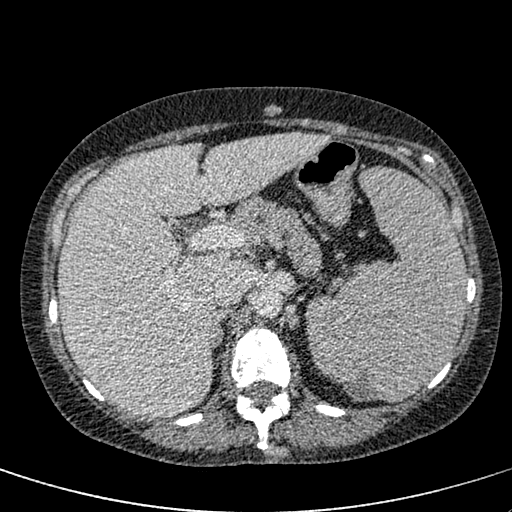

CT scan slice

{
  "liver": [
    "(59, 134, 328, 416)"
  ]
}